CT image. Abdomen. Slice 35/93.
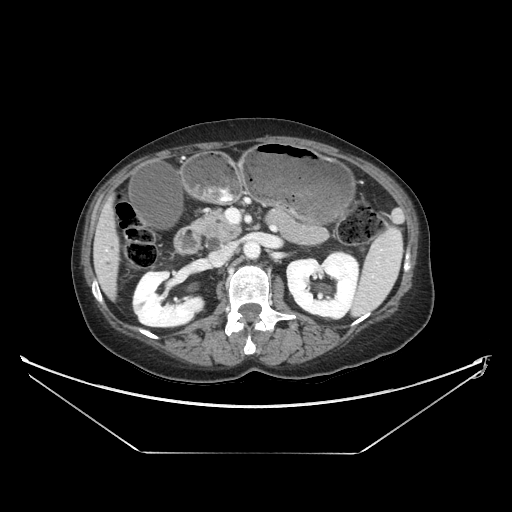 pancreas: 195, 210, 240, 239 | pancreatic tumor: 205, 224, 219, 233